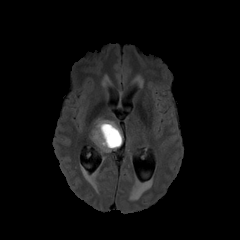
FLAIR MR.
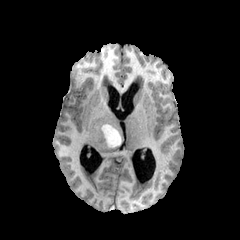
T1-weighted MRI.
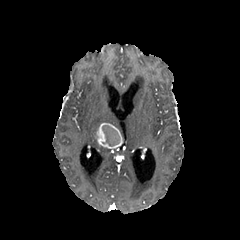
Post-contrast T1-weighted MR image of the same slice.
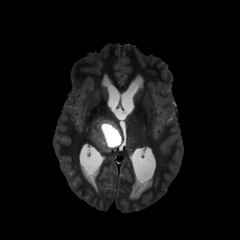
T2-weighted MR.
Brain
{"enhancing_tumor": [{"x1": 95, "y1": 122, "x2": 123, "y2": 148}], "edema": [{"x1": 90, "y1": 118, "x2": 118, "y2": 152}], "non-enhancing_tumor_core": [{"x1": 101, "y1": 125, "x2": 120, "y2": 146}]}